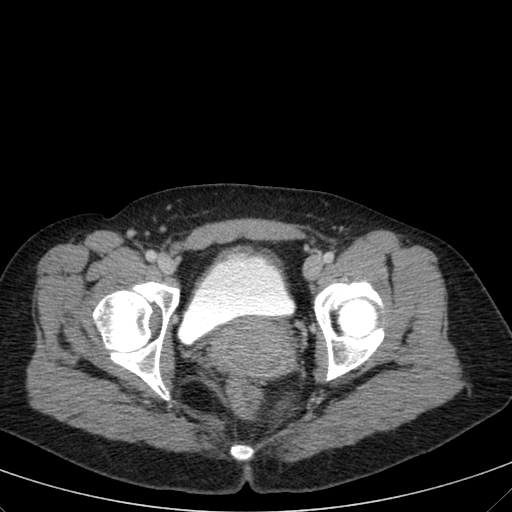 Image size 512x512. CT slice.

The urinary bladder lies within bbox(179, 259, 292, 343).